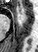 MR image | Hippocampus

The anterior hippocampus appears at l=19, t=6, r=20, b=11.